CT slice, Image width 439 mm, Liver 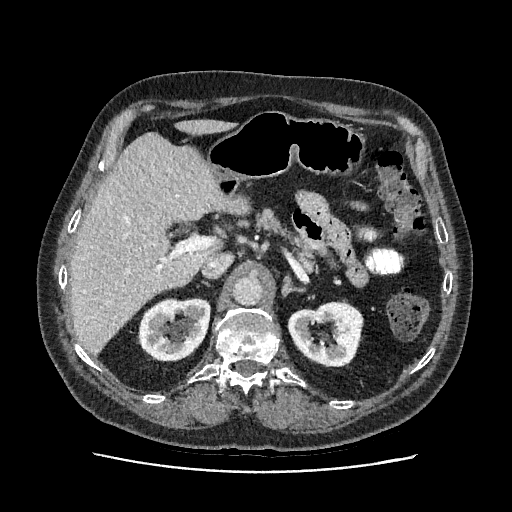

kidney: box=[140, 299, 209, 360]; box=[289, 303, 362, 365] | liver: box=[174, 120, 237, 133]; box=[71, 132, 249, 354]